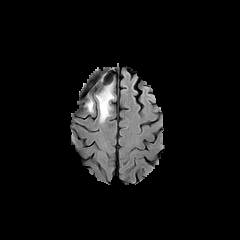
FLAIR magnetic resonance.
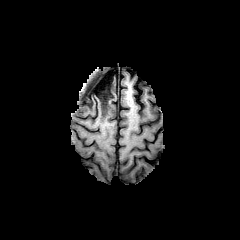
T1-weighted magnetic resonance.
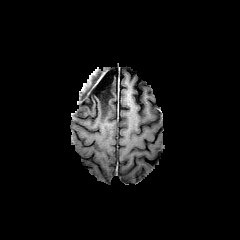
Post-contrast T1-weighted magnetic resonance.
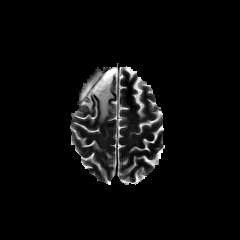
T2-weighted MR image.
Image size 240x240
Non-enhancing tumor core: bounding box (95,100,105,124), (84,82,111,105).
Edema: bounding box (85,98,97,117), (96,84,115,119).